240x240 px. Slice 55/155. Head.
FLAIR MRI.
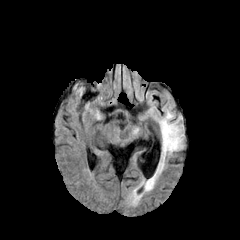
T1-weighted magnetic resonance.
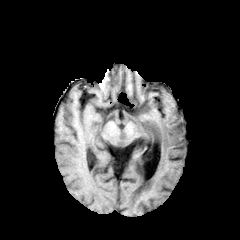
Post-contrast T1-weighted MRI.
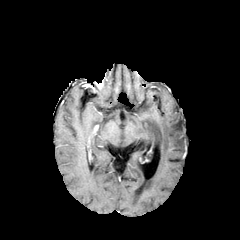
T2-weighted MR image.
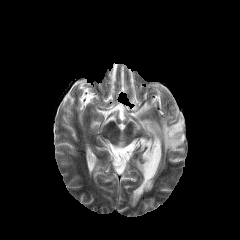
The edema is located at 130:110:183:204.